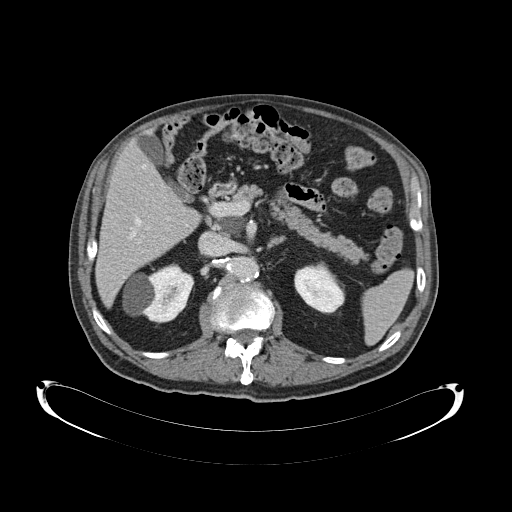

Abdomen. Computed tomography.
pancreatic tumor: (218, 217, 244, 236) | pancreas: (231, 184, 370, 265), (214, 220, 230, 236)